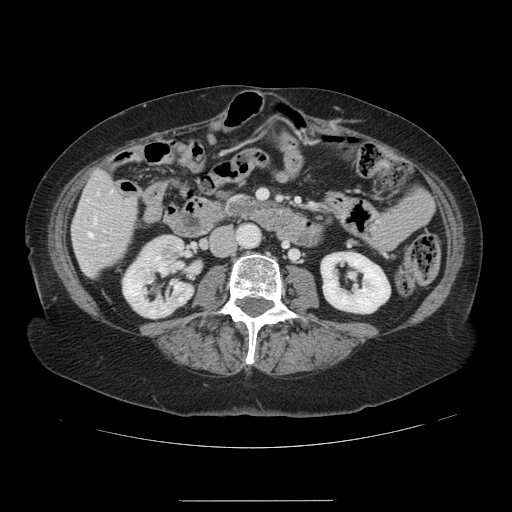 Abdomen | CT image

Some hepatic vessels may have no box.
hepatic vessel: left=93, top=217, right=95, bottom=220; left=110, top=189, right=112, bottom=191; left=89, top=233, right=92, bottom=236